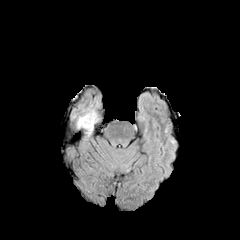
FLAIR MR.
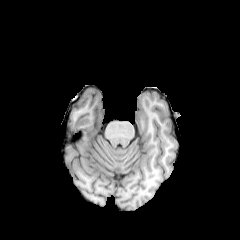
Same slice, T1-weighted MRI.
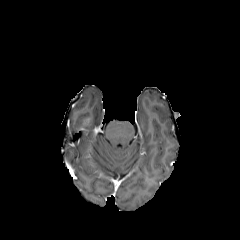
Post-contrast T1-weighted MR.
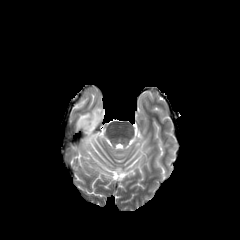
T2-weighted MR image.
240x240 px.
Annotated regions:
* edema: region(73, 104, 100, 145)